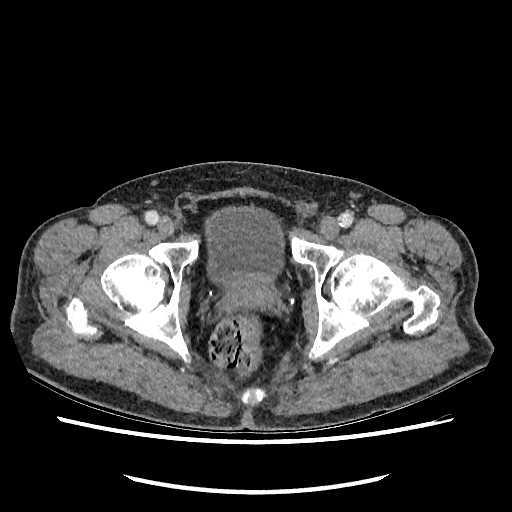

Pelvis | 512x512 px | CT slice
<segmentation>
  <urinary_bladder>left=204, top=206, right=284, bottom=294</urinary_bladder>
</segmentation>